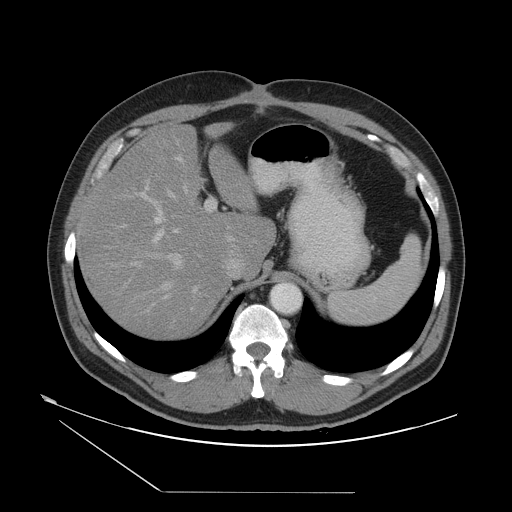
CT slice, Liver
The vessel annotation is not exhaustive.
Hepatic vessel: (left=122, top=225, right=125, bottom=227), (left=162, top=282, right=170, bottom=290), (left=227, top=237, right=233, bottom=241), (left=131, top=262, right=140, bottom=266), (left=153, top=230, right=163, bottom=242), (left=137, top=181, right=163, bottom=223), (left=176, top=156, right=181, bottom=161), (left=183, top=186, right=186, bottom=192), (left=192, top=287, right=197, bottom=292), (left=167, top=191, right=173, bottom=197), (left=173, top=229, right=177, bottom=232), (left=163, top=296, right=168, bottom=298), (left=147, top=254, right=160, bottom=258), (left=167, top=254, right=181, bottom=268).